FLAIR magnetic resonance.
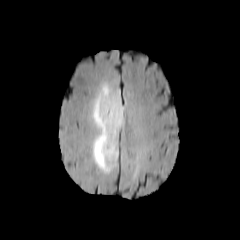
T1-weighted MR.
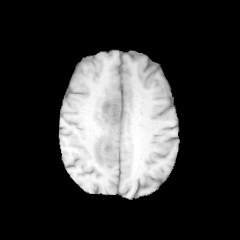
Post-contrast T1-weighted MR image.
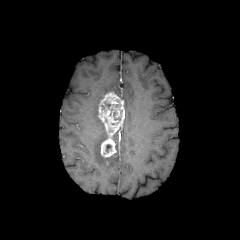
T2-weighted MR image.
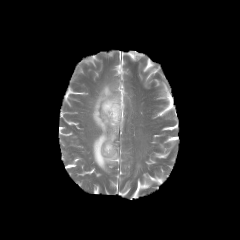
Image size 240x240, Head
edema:
  - (93, 82, 119, 174)
enhancing_tumor:
  - (98, 92, 125, 157)